FLAIR MR image.
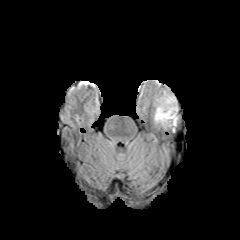
T1-weighted magnetic resonance.
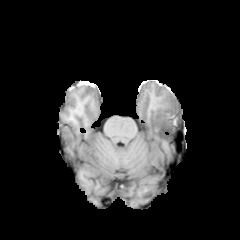
Post-contrast T1-weighted MR image.
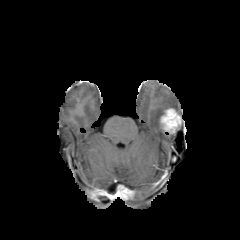
T2-weighted magnetic resonance.
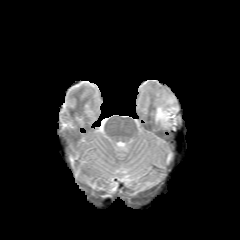
240x240
Edema at (left=152, top=90, right=178, bottom=130).